512x512. Slice 287 of 565. Computed tomography.
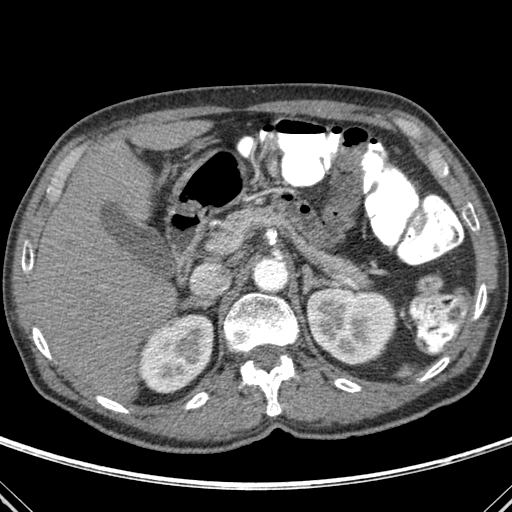 Liver: (left=131, top=119, right=212, bottom=149), (left=33, top=141, right=178, bottom=401).
Kidney: (left=140, top=316, right=212, bottom=391), (left=308, top=289, right=394, bottom=363).
Bone: (left=224, top=293, right=298, bottom=354), (left=96, top=396, right=128, bottom=413), (left=462, top=202, right=479, bottom=230), (left=21, top=242, right=33, bottom=271), (left=420, top=357, right=449, bottom=381), (left=334, top=378, right=360, bottom=392), (left=185, top=392, right=208, bottom=408), (left=33, top=327, right=50, bottom=358), (left=442, top=166, right=448, bottom=175), (left=474, top=284, right=486, bottom=319), (left=240, top=355, right=297, bottom=415).